Slice index 65
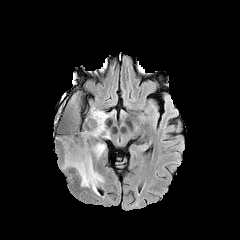
FLAIR magnetic resonance.
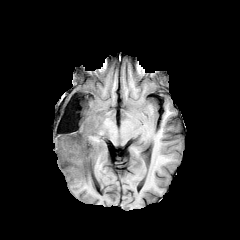
Same slice, T1-weighted MR image.
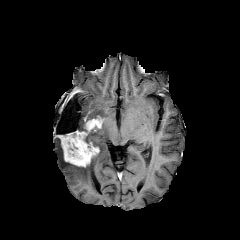
Same slice, post-contrast T1-weighted magnetic resonance.
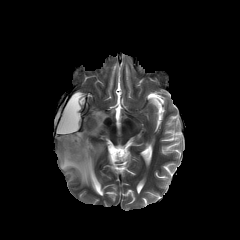
T2-weighted MR.
<segmentation>
  <edema>box=[61, 108, 115, 194]</edema>
  <non-enhancing_tumor_core>box=[69, 94, 77, 117]; box=[63, 138, 77, 151]; box=[83, 124, 98, 147]</non-enhancing_tumor_core>
  <enhancing_tumor>box=[92, 118, 103, 128]; box=[62, 131, 99, 167]</enhancing_tumor>
</segmentation>